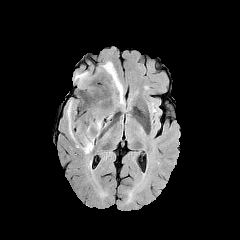
FLAIR MR image.
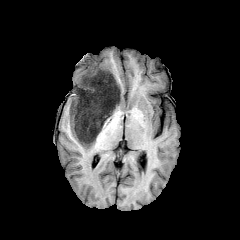
T1-weighted MRI.
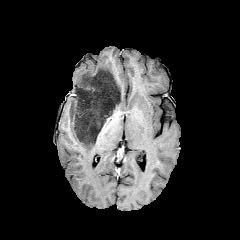
Post-contrast T1-weighted magnetic resonance.
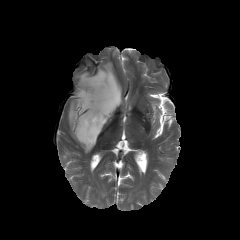
T2-weighted MR of the same slice.
Head
<segmentation>
  <edema>(100,61,125,106), (92,79,105,95), (75,71,92,87), (81,142,94,153)</edema>
  <non-enhancing_tumor_core>(75,68,121,145)</non-enhancing_tumor_core>
</segmentation>